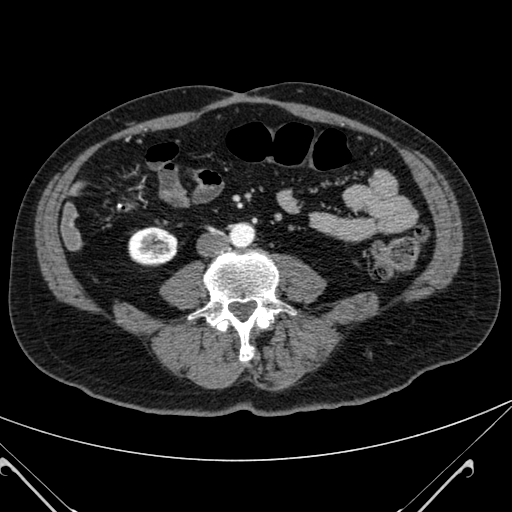

CT slice

The kidney is located at (129, 228, 176, 263).